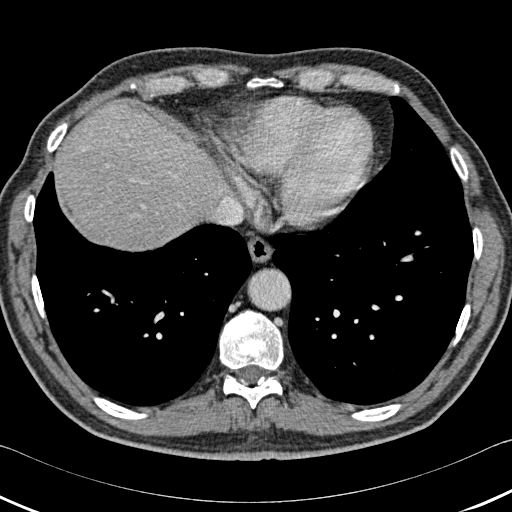

CT slice. Image size 512x512.
11 bone regions are bounded by rect(473, 228, 482, 259); rect(451, 148, 467, 180); rect(31, 275, 44, 317); rect(94, 398, 146, 419); rect(223, 375, 281, 408); rect(24, 195, 34, 221); rect(247, 78, 282, 87); rect(47, 123, 66, 151); rect(220, 311, 282, 369); rect(453, 304, 469, 345); rect(352, 404, 400, 421). 2 lung regions appear at rect(33, 171, 253, 406); rect(268, 96, 473, 405). The liver is at rect(55, 107, 213, 250).